512x512 px | Computed tomography | Slice 469/751 | Abdomen

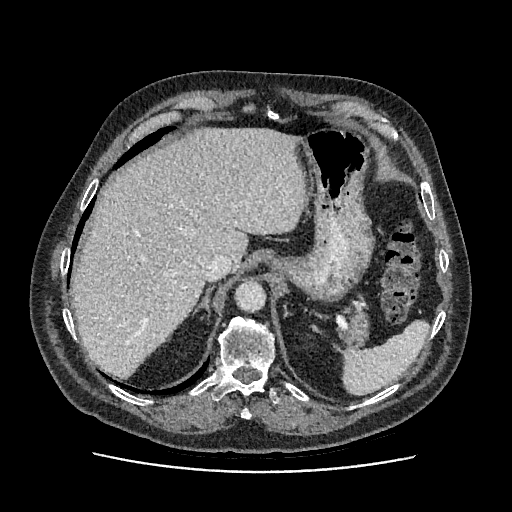

• liver: [73,128,304,377]